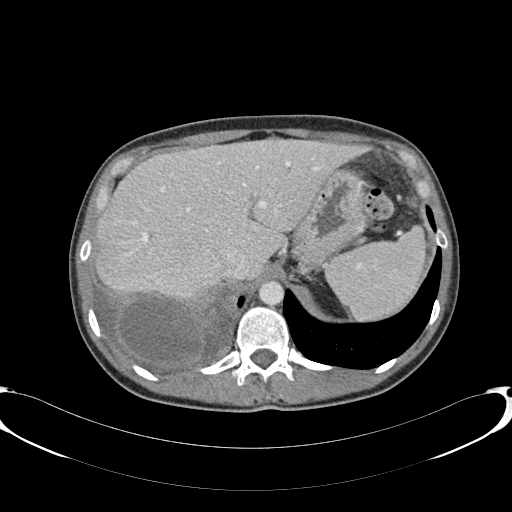
Abdomen; CT image; 512x512 px
liver:
  - box(96, 139, 368, 299)